Lower abdomen | 512x512 px | Computed tomography

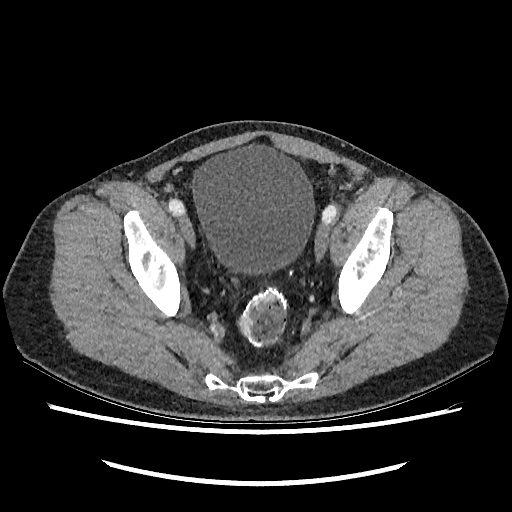
{"urinary_bladder": [{"x1": 190, "y1": 138, "x2": 314, "y2": 275}]}